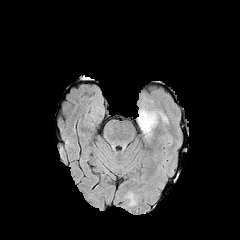
FLAIR MRI.
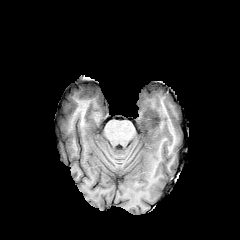
T1-weighted MRI of the same slice.
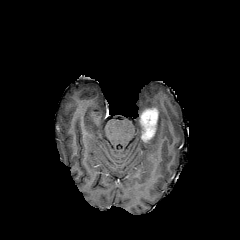
Post-contrast T1-weighted MR.
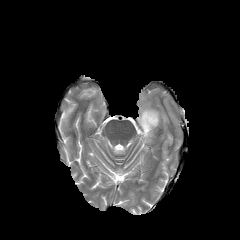
Same slice, T2-weighted MR image.
Findings:
* edema: <bbox>137, 109, 147, 129</bbox>
* enhancing tumor: <bbox>140, 108, 157, 141</bbox>